Slice 107 of 155
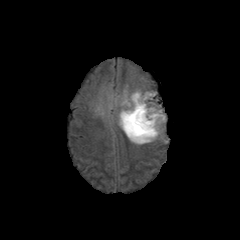
FLAIR MR.
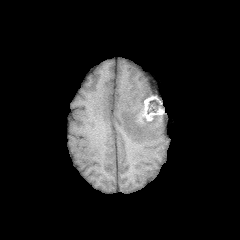
T1-weighted MR image of the same slice.
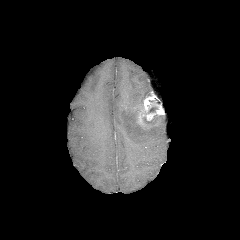
Post-contrast T1-weighted MR.
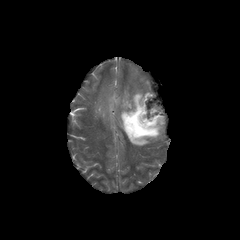
T2-weighted MRI of the same slice.
{
  "edema": [
    "x1=117 y1=89 x2=165 y2=145"
  ],
  "enhancing_tumor": [
    "x1=137 y1=92 x2=161 y2=124"
  ],
  "non-enhancing_tumor_core": [
    "x1=146 y1=96 x2=157 y2=113",
    "x1=126 y1=100 x2=161 y2=134"
  ]
}